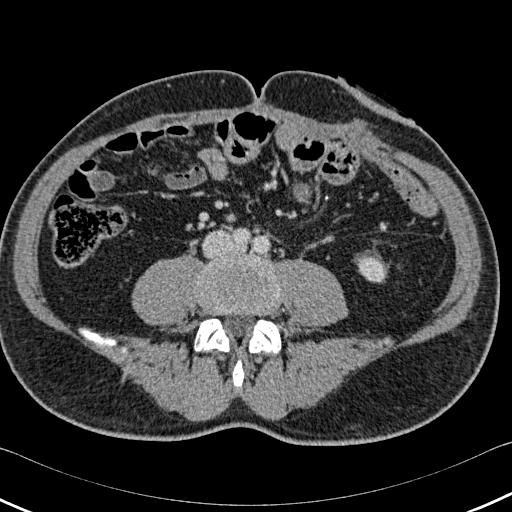 CT image.

5 bone regions are located at [83,331,114,345], [249,320,280,353], [200,258,280,312], [233,360,243,387], [194,319,229,351]. The kidney lies within [359,258,384,281].